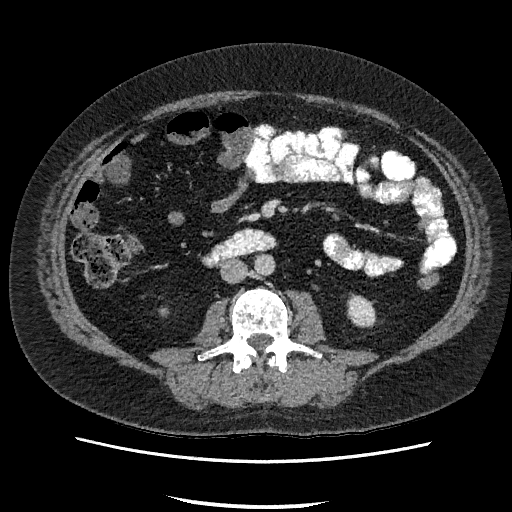 Abdomen, CT
kidney: (349, 298, 373, 324)